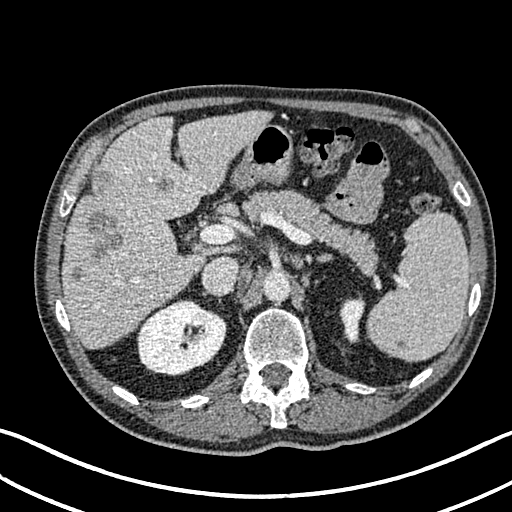

Computed tomography, 512x512 px
4 liver lesion regions appear at <box>72,269,83,282</box>, <box>88,174,108,197</box>, <box>87,210,122,258</box>, <box>157,178,169,192</box>. The liver is at <box>63,110,270,347</box>. 2 kidney regions appear at <box>138,301,225,374</box>, <box>341,300,363,340</box>.